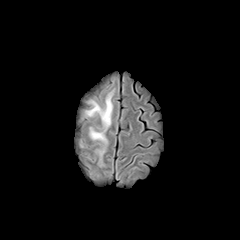
FLAIR MR image.
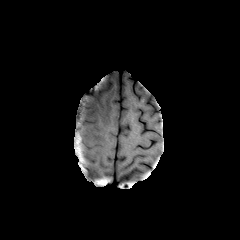
T1-weighted MR.
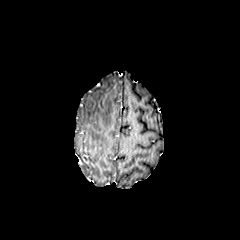
Post-contrast T1-weighted MR.
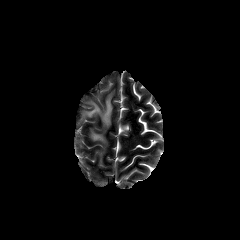
Same slice, T2-weighted MR.
240x240
2 edema regions appear at (84,92,113,129), (90,130,106,143).